Image size 320x320; MR; Field of view 400 mm wide, 1.37 mm slice spacing; Heart 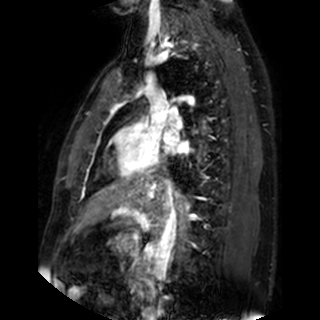
Left atrium at <bbox>164, 129, 188, 153</bbox>.